CT slice | 512x512 px | Field of view 475x475 mm 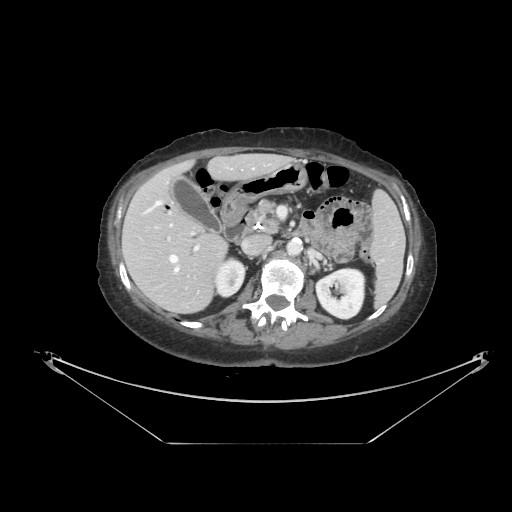
pancreas:
  - x1=255 y1=201 x2=279 y2=233